CT scan slice
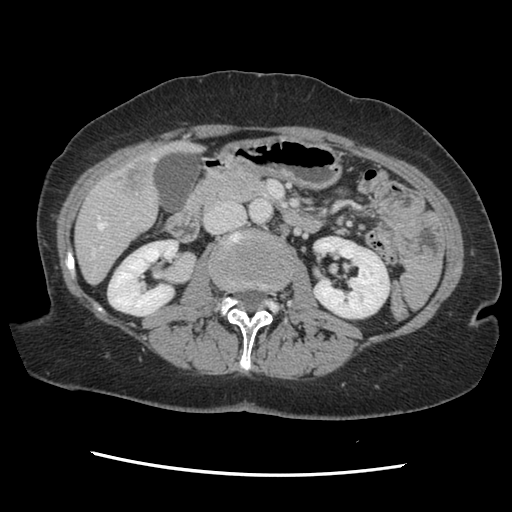
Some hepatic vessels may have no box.
liver_tumor:
  - {"x1": 115, "y1": 159, "x2": 152, "y2": 196}
hepatic_vessel:
  - {"x1": 98, "y1": 216, "x2": 106, "y2": 229}
  - {"x1": 127, "y1": 223, "x2": 128, "y2": 224}
  - {"x1": 151, "y1": 157, "x2": 155, "y2": 160}
  - {"x1": 92, "y1": 249, "x2": 95, "y2": 258}
  - {"x1": 98, "y1": 248, "x2": 100, "y2": 249}